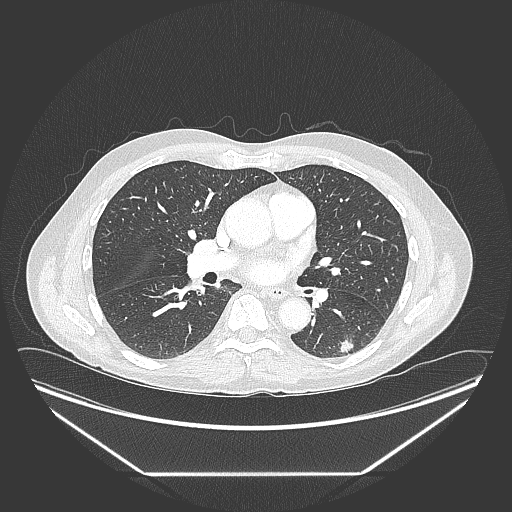 CT image
The lung tumor lies within <bbox>336, 333, 355, 356</bbox>.